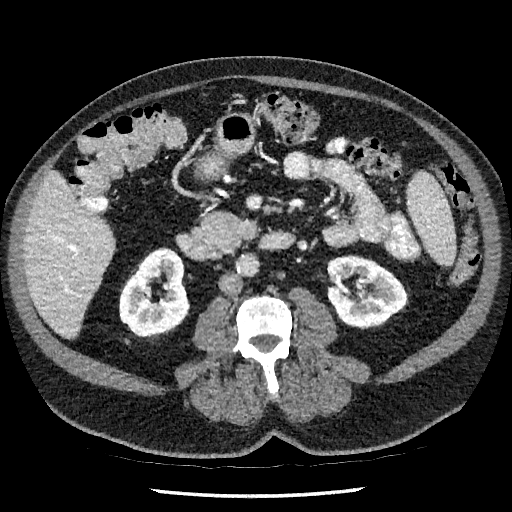
CT scan slice. Image size 512x512. The liver is located at 24 170 113 337. 2 kidney regions appear at 328 256 406 326, 120 250 188 335.